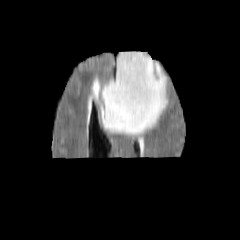
FLAIR MRI.
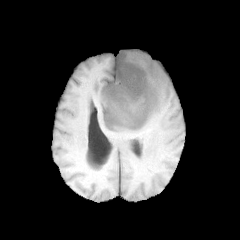
T1-weighted MRI of the same slice.
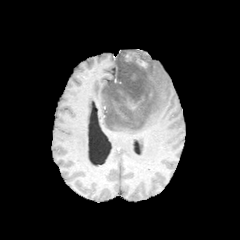
Post-contrast T1-weighted magnetic resonance.
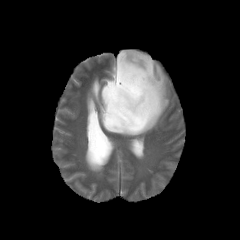
T2-weighted MRI.
Brain
Annotated regions:
• edema: (92, 53, 168, 135)
• non-enhancing tumor core: (104, 51, 150, 125)